512x512, Computed tomography 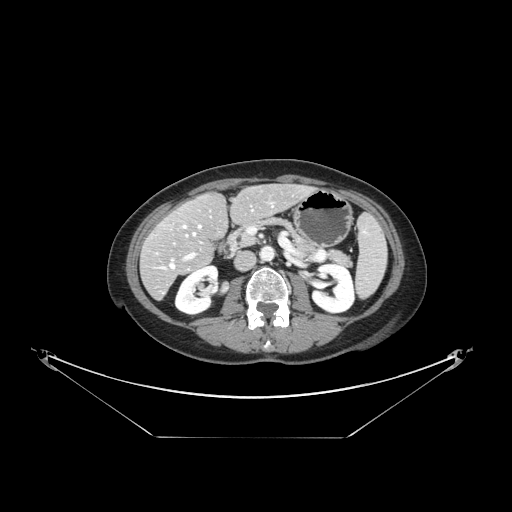 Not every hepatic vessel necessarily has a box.
<segmentation>
  <hepatic_vessel>x1=183, y1=226, x2=185, y2=227; x1=185, y1=253, x2=193, y2=258; x1=198, y1=225, x2=200, y2=227</hepatic_vessel>
</segmentation>